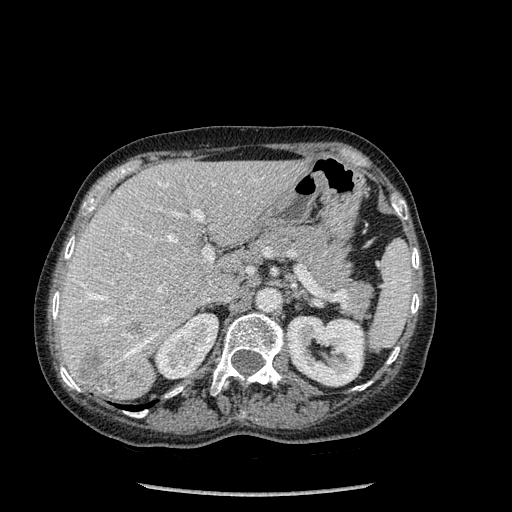

CT
3 liver lesion regions are bounded by x1=127 y1=371 x2=140 y2=382, x1=78 y1=348 x2=116 y2=394, x1=127 y1=324 x2=142 y2=334. 2 kidney regions are bounded by x1=156 y1=314 x2=217 y2=378, x1=287 y1=316 x2=363 y2=385. The lung appears at x1=125 y1=406 x2=145 y2=410. The liver is located at x1=60 y1=160 x2=307 y2=399. 12 bone regions are located at x1=51 y1=291 x2=61 y2=319, x1=392 y1=199 x2=407 y2=219, x1=211 y1=313 x2=283 y2=395, x1=410 y1=293 x2=419 y2=313, x1=60 y1=366 x2=80 y2=391, x1=123 y1=410 x2=147 y2=417, x1=82 y1=204 x2=94 y2=215, x1=386 y1=346 x2=399 y2=364, x1=165 y1=386 x2=183 y2=397, x1=352 y1=381 x2=371 y2=390, x1=64 y1=236 x2=75 y2=259, x1=410 y1=248 x2=419 y2=268.